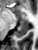
Image size 38x50. MRI.
{"anterior_hippocampus": ["20,19,28,24"], "posterior_hippocampus": ["15,25,28,37"]}